CT scan slice. Field of view 420x420 mm.
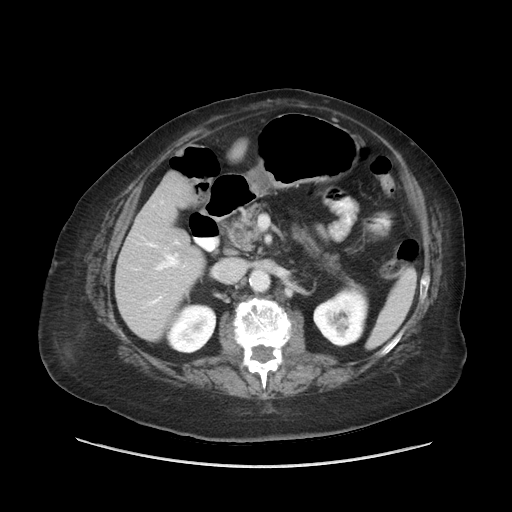
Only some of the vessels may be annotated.
Hepatic vessel: region(168, 256, 175, 264).